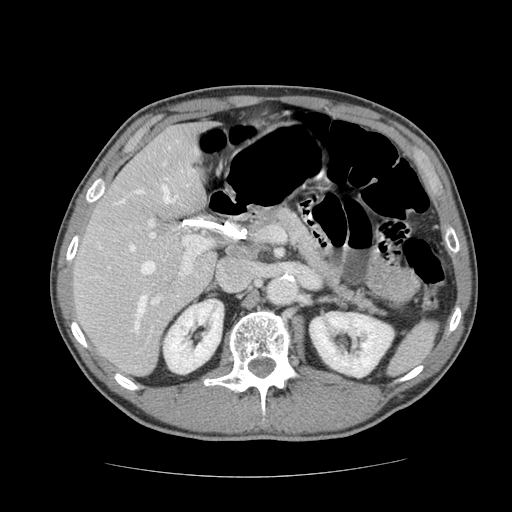
Image size 512x512. CT scan slice.
<segmentation>
  <pancreas>[x1=258, y1=206, x2=387, y2=317]</pancreas>
</segmentation>